Computed tomography. Field of view 356 mm wide, 1.25 mm slice spacing. Abdomen. 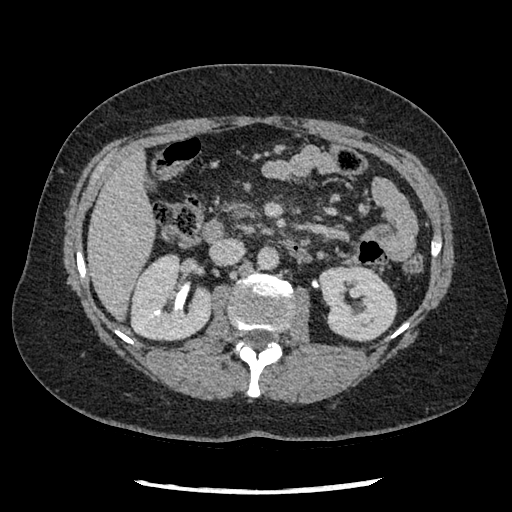
The pancreas appears at 228, 203, 252, 218.